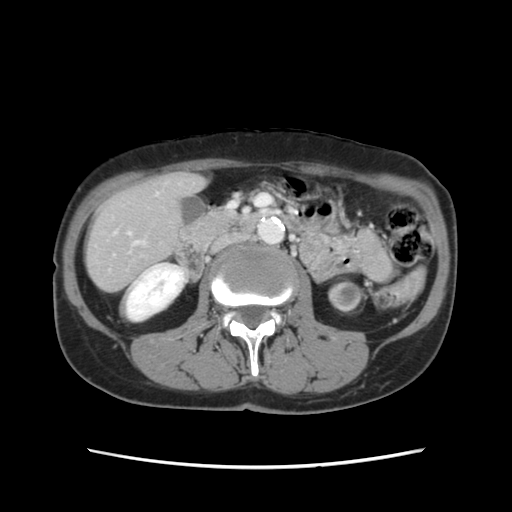
Liver. CT slice. 512x512 px.

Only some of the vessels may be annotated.
<segmentation>
  <hepatic_vessel>(left=136, top=242, right=138, bottom=243), (left=128, top=232, right=130, bottom=235)</hepatic_vessel>
</segmentation>